512x512 px. CT slice. Image width 403 mm. 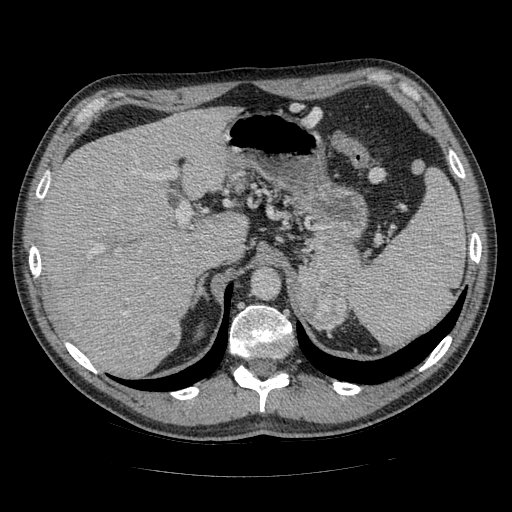
Pancreas — [295, 270, 301, 308], [303, 232, 360, 285].
Pancreatic tumor — [298, 267, 345, 329].